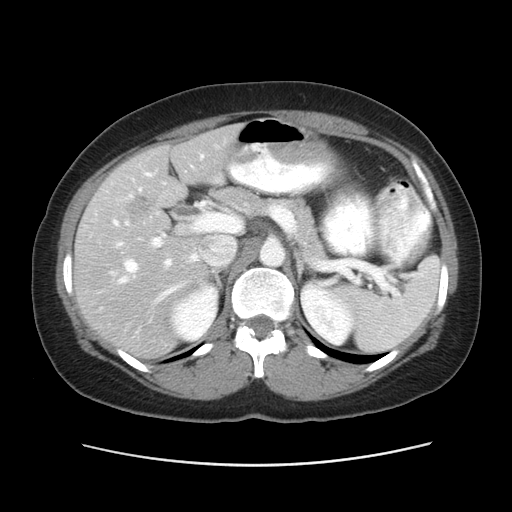

CT slice
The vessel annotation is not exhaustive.
hepatic_vessel:
  - (x1=119, y1=276, x2=127, y2=282)
  - (x1=190, y1=254, x2=197, y2=260)
  - (x1=125, y1=222, x2=128, y2=224)
  - (x1=152, y1=238, x2=158, y2=246)
  - (x1=110, y1=272, x2=114, y2=274)
  - (x1=124, y1=260, x2=136, y2=277)
  - (x1=165, y1=259, x2=170, y2=265)
  - (x1=200, y1=155, x2=202, y2=158)
  - (x1=191, y1=166, x2=192, y2=167)
  - (x1=146, y1=173, x2=151, y2=175)
  - (x1=139, y1=188, x2=140, y2=190)
  - (x1=129, y1=194, x2=131, y2=197)
  - (x1=116, y1=242, x2=122, y2=246)
liver_tumor:
  - (x1=126, y1=194, x2=153, y2=220)